Liver, CT, 512x512
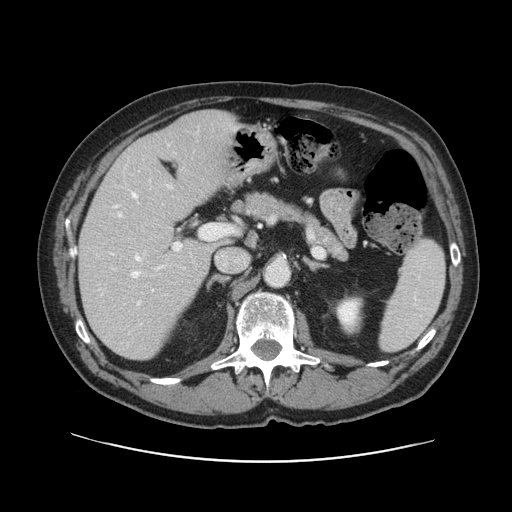
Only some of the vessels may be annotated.
Hepatic vessel: bounding box box(118, 213, 121, 216); box(138, 302, 139, 304); box(176, 244, 178, 245); box(135, 255, 139, 260); box(131, 272, 138, 276); box(158, 266, 164, 268); box(114, 205, 117, 207); box(132, 192, 136, 197).